FLAIR magnetic resonance.
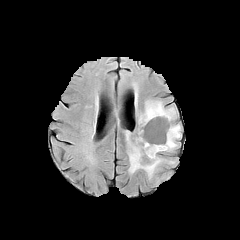
T1-weighted MRI.
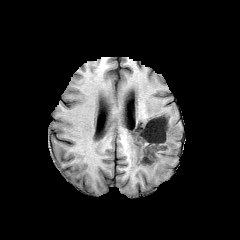
Post-contrast T1-weighted MR.
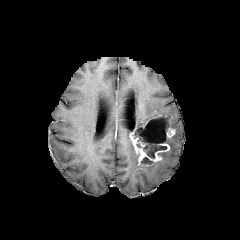
T2-weighted magnetic resonance.
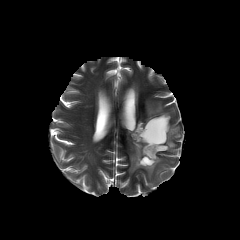
non-enhancing tumor core: box=[130, 117, 168, 157]; box=[140, 157, 155, 165] | enhancing tumor: box=[166, 128, 175, 137]; box=[131, 137, 161, 163] | edema: box=[128, 141, 164, 176]; box=[133, 101, 181, 155]